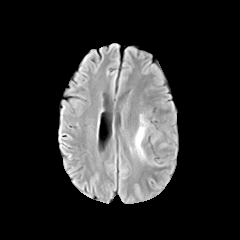
FLAIR magnetic resonance.
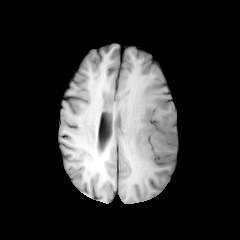
T1-weighted MRI.
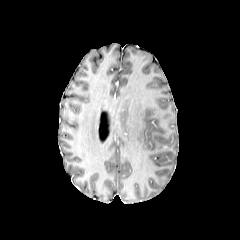
Post-contrast T1-weighted MR.
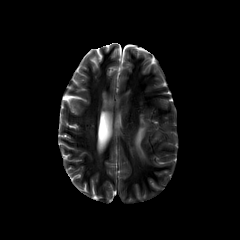
T2-weighted magnetic resonance of the same slice.
Segmented structures:
• edema: left=151, top=130, right=161, bottom=143; left=128, top=112, right=164, bottom=166